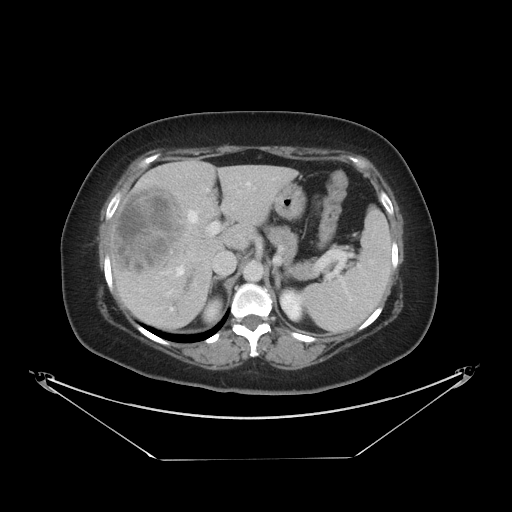

Liver. CT slice. Image size 512x512. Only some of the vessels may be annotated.
liver tumor: [110,185,185,272] | hepatic vessel: [209,222,218,233], [189,210,195,221], [245,182,250,186], [204,188,208,191], [176,268,183,275]